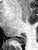
MR | Hippocampus
{"posterior_hippocampus": ["x1=13, y1=36, x2=25, y2=44"]}